CT slice 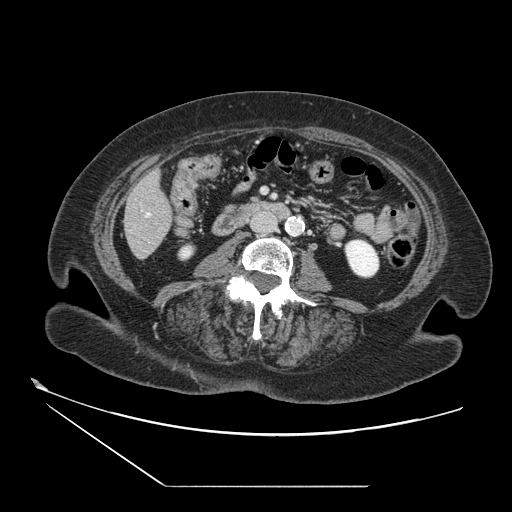

Annotated regions:
* pancreas: bbox=[226, 207, 239, 213]